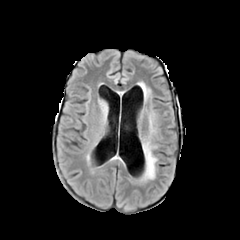
FLAIR MR.
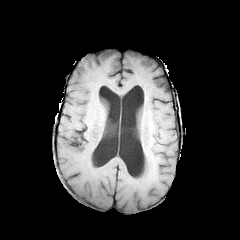
T1-weighted MRI.
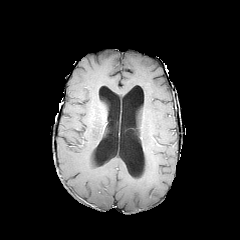
Post-contrast T1-weighted magnetic resonance.
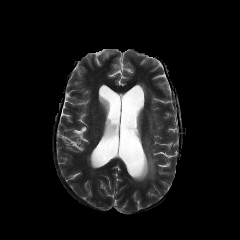
T2-weighted MR of the same slice.
Head
3 edema regions are located at rect(141, 82, 150, 96); rect(139, 137, 157, 180); rect(149, 116, 155, 132).